Field of view 240 mm wide, 1.00 mm slice spacing, Image size 240x240, Brain
FLAIR MR.
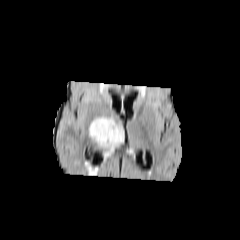
T1-weighted MRI.
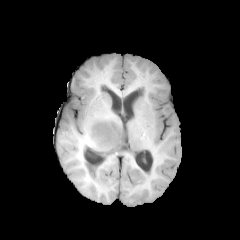
Post-contrast T1-weighted MR image.
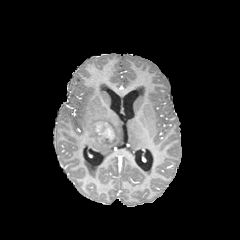
T2-weighted MR.
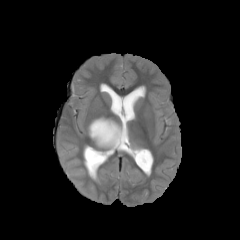
The edema is at <bbox>88, 115, 121, 149</bbox>. The enhancing tumor is located at <bbox>92, 121, 115, 140</bbox>.